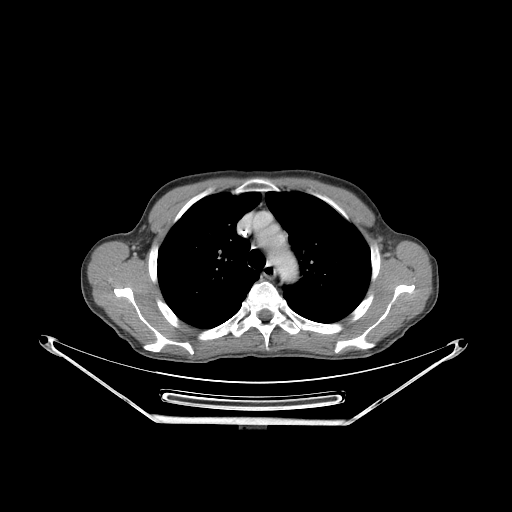 Chest, CT slice

lung:
  - rect(157, 191, 371, 328)
bone:
  - rect(157, 300, 177, 326)
  - rect(177, 199, 194, 218)
  - rect(149, 250, 156, 280)
  - rect(254, 179, 262, 190)
  - rect(114, 288, 193, 353)
  - rect(335, 285, 414, 351)
  - rect(199, 282, 349, 346)
  - rect(353, 295, 372, 319)